FLAIR MRI.
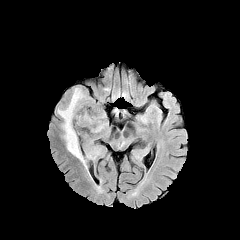
T1-weighted MR.
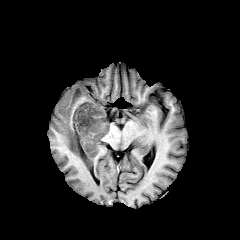
Post-contrast T1-weighted magnetic resonance.
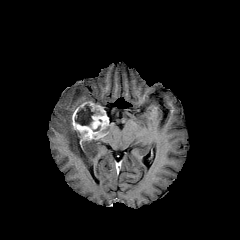
T2-weighted MR image.
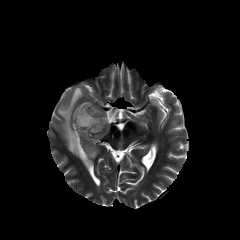
Head, 240x240 px
<segmentation>
  <non-enhancing_tumor_core>(left=75, top=104, right=99, bottom=125)</non-enhancing_tumor_core>
  <edema>(left=57, top=87, right=87, bottom=168), (left=85, top=146, right=101, bottom=160)</edema>
  <enhancing_tumor>(left=72, top=102, right=108, bottom=140)</enhancing_tumor>
</segmentation>